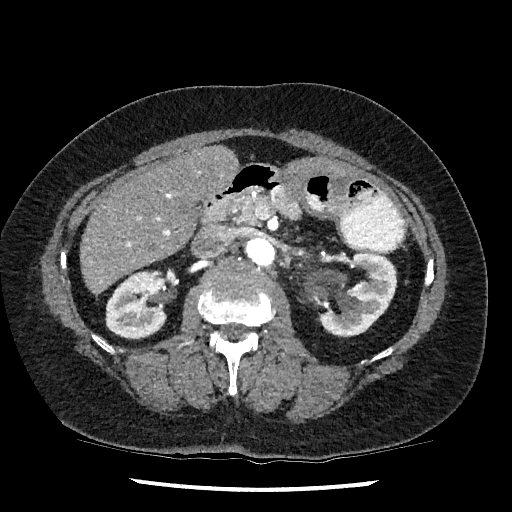 Abdomen; 512x512 px; CT

Kidney — <box>320,252,396,335</box>, <box>106,270,176,338</box>.
Liver — <box>291,160,358,178</box>, <box>80,146,238,294</box>.